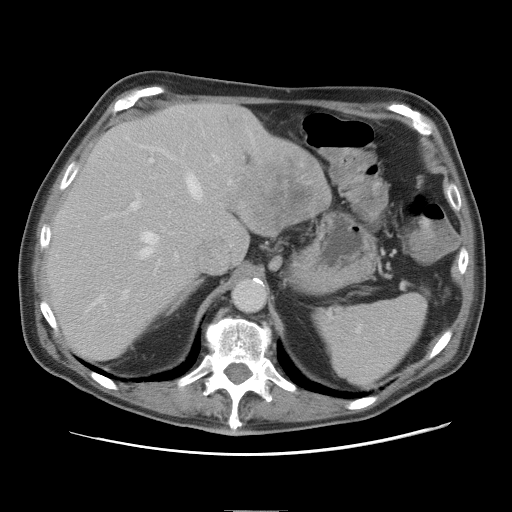

Image size 512x512 | Liver | CT
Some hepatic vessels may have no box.
Liver tumor = l=242, t=160, r=317, b=233.
Hepatic vessel = l=175, t=254, r=177, b=257; l=229, t=181, r=232, b=184; l=187, t=175, r=202, b=199; l=150, t=147, r=165, b=153; l=132, t=193, r=140, b=208; l=150, t=158, r=153, b=162; l=94, t=298, r=101, b=304; l=214, t=156, r=219, b=161; l=141, t=232, r=158, b=258; l=124, t=290, r=127, b=298.